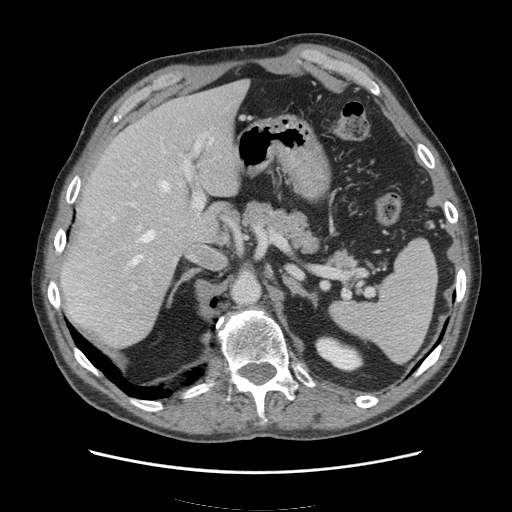 Computed tomography
Spleen — (left=329, top=238, right=437, bottom=362).